FLAIR MR.
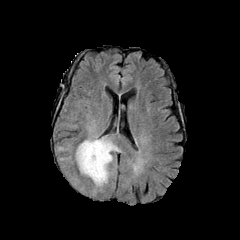
T1-weighted magnetic resonance.
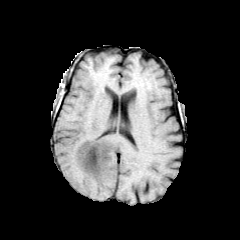
Post-contrast T1-weighted magnetic resonance.
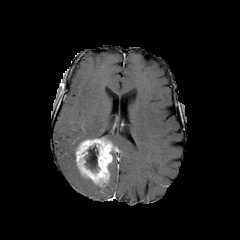
T2-weighted MR.
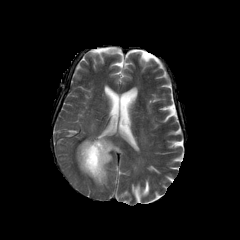
Edema: box(90, 183, 104, 196); box(84, 117, 123, 153); box(108, 150, 117, 180).
Non-enhancing tumor core: box(86, 146, 98, 169).
Enhancing tumor: box(76, 138, 118, 186).